FLAIR magnetic resonance.
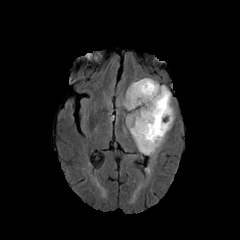
T1-weighted MR image.
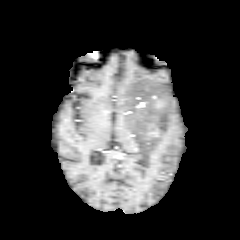
Post-contrast T1-weighted MR image.
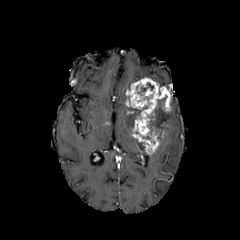
T2-weighted magnetic resonance.
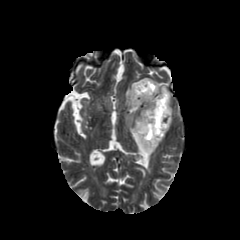
Head. 240x240 px.
{"non-enhancing_tumor_core": ["(136,85,153,111)", "(141,95,170,139)"], "enhancing_tumor": ["(126,78,170,153)"], "edema": ["(122,92,175,158)"]}